Slice 51 of 155. Brain.
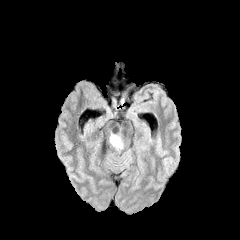
FLAIR MR.
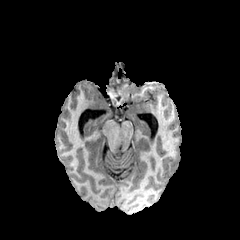
Same slice, T1-weighted MR.
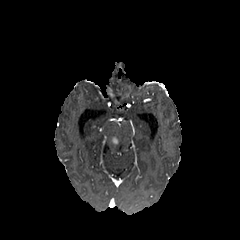
Post-contrast T1-weighted magnetic resonance.
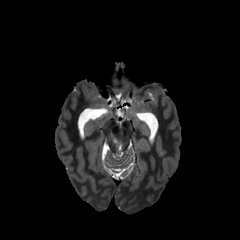
T2-weighted magnetic resonance.
Segmented structures:
* edema: 109 134 122 149